CT scan slice, Abdomen, Slice 106/168
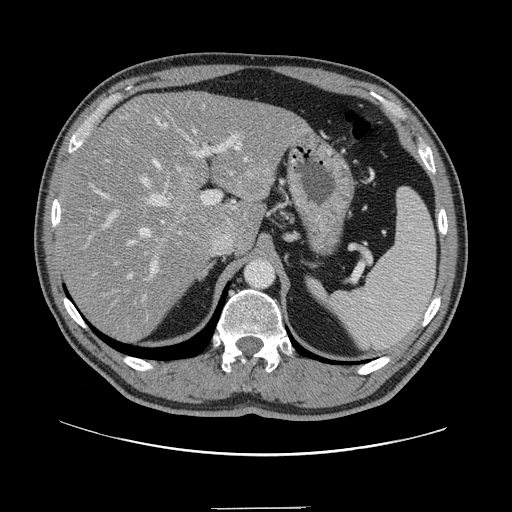 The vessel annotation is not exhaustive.
The most prominent 15 hepatic vessel regions (of 20) appear at (91, 185, 108, 198), (151, 260, 158, 274), (140, 228, 151, 237), (194, 130, 196, 133), (128, 242, 133, 245), (153, 160, 159, 167), (148, 191, 167, 205), (104, 213, 115, 227), (129, 274, 132, 278), (142, 178, 149, 186), (156, 118, 166, 128), (194, 135, 240, 156), (143, 296, 145, 300), (201, 191, 221, 205), (89, 236, 91, 240). The liver tumor is located at (237, 171, 275, 199).